CT slice | Field of view 350x350 mm | Slice 71/178
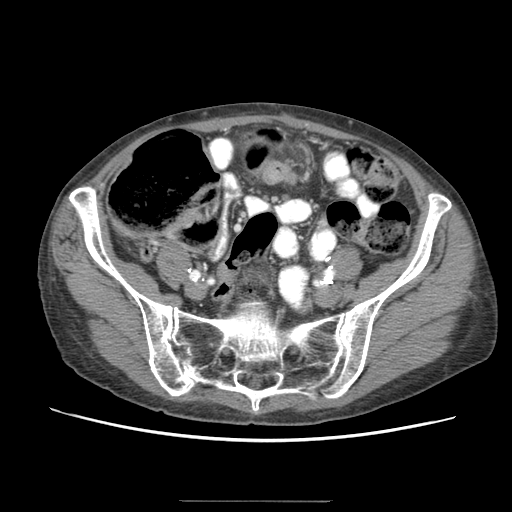

The colon tumor is located at 263 161 297 183.